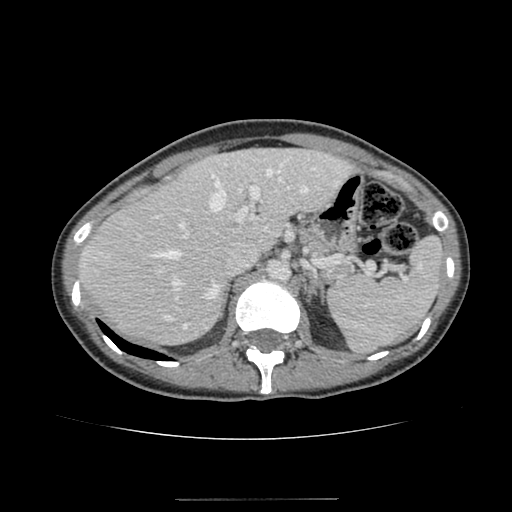
Image size 512x512. CT slice. The liver is bounded by {"x1": 80, "y1": 148, "x2": 355, "y2": 345}.